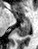 MR image; Medial temporal lobe; Image size 38x49

<segmentation>
  <anterior_hippocampus>(15,16,17,17), (24,18,29,20)</anterior_hippocampus>
  <posterior_hippocampus>(15,21,30,37)</posterior_hippocampus>
</segmentation>